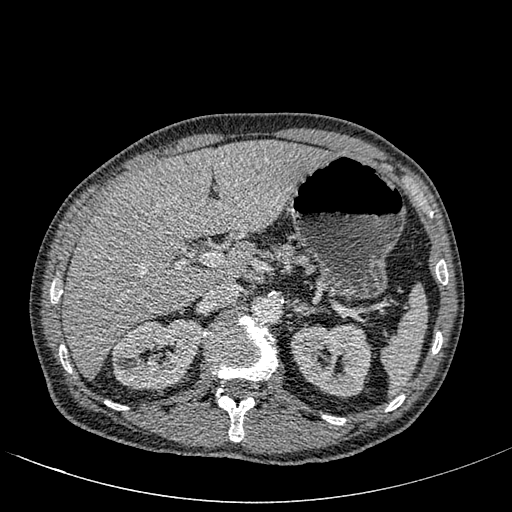

CT.

2 kidney regions appear at box=[291, 325, 370, 395]; box=[112, 319, 203, 389]. The focal liver lesion is at box=[156, 171, 164, 178]. The liver appears at box=[62, 140, 330, 378].